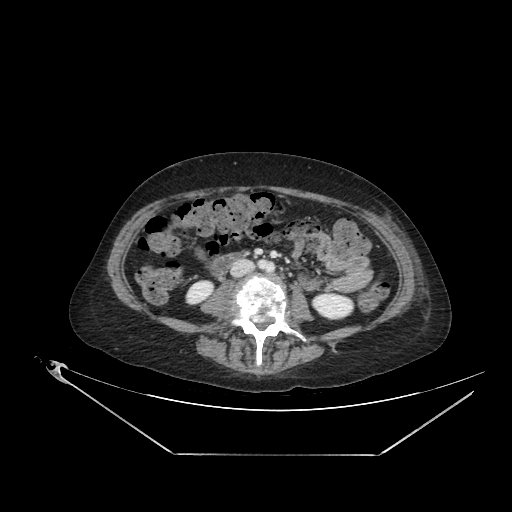
CT, Abdomen, 512x512 px
Kidney at left=313, top=294, right=352, bottom=318; left=187, top=282, right=212, bottom=303.